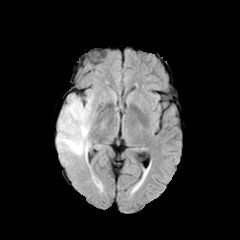
FLAIR MR image.
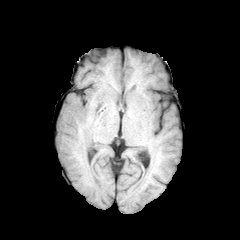
T1-weighted magnetic resonance.
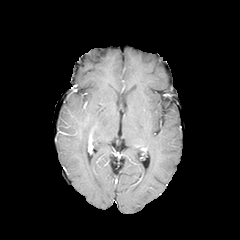
Post-contrast T1-weighted magnetic resonance.
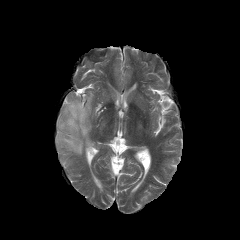
Same slice, T2-weighted MR.
Head
The edema appears at (56,91,95,166).